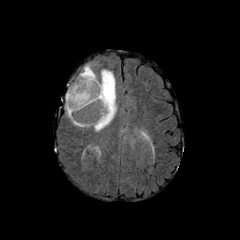
FLAIR MR image.
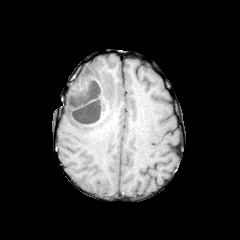
T1-weighted magnetic resonance of the same slice.
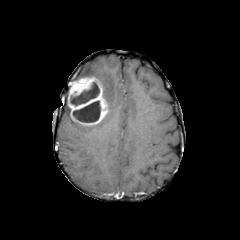
Post-contrast T1-weighted MRI of the same slice.
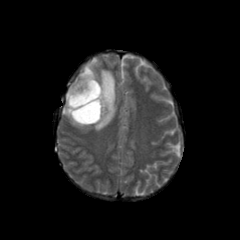
Same slice, T2-weighted MR.
Image size 240x240
2 edema regions are located at x1=65, y1=93, x2=90, y2=127; x1=75, y1=62, x2=117, y2=131. The enhancing tumor is located at x1=67, y1=77, x2=107, y2=125. 2 non-enhancing tumor core regions are bounded by x1=72, y1=100, x2=100, y2=122; x1=70, y1=81, x2=99, y2=106.